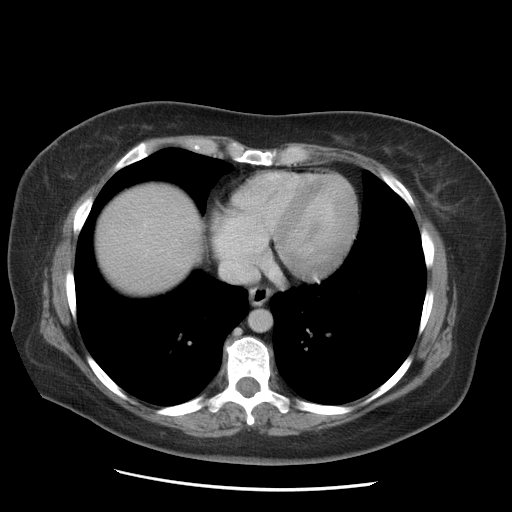

CT image
• liver: box(98, 185, 200, 291)